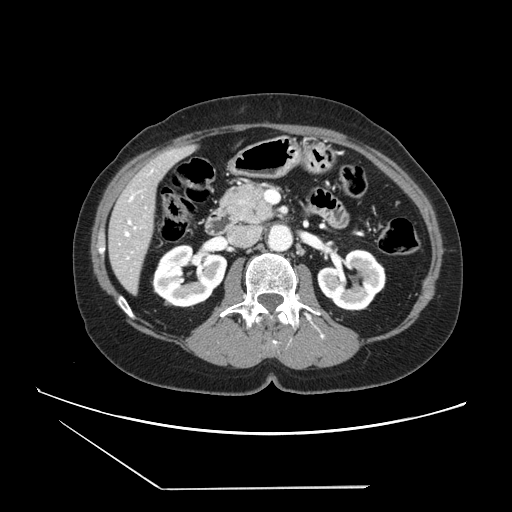 CT image. 512x512 px.

Segmented structures:
• pancreas: region(222, 184, 272, 223)